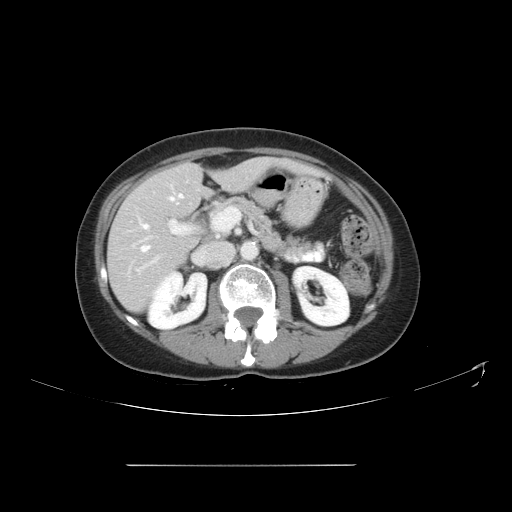

Liver | CT scan slice

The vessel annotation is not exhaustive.
<segmentation>
  <hepatic_vessel>137,256,158,271; 140,236,150,241; 141,245,149,251; 170,197,175,200; 139,218,148,228; 175,201,178,204; 178,194,182,198</hepatic_vessel>
</segmentation>